Slice index 424; Field of view 387x387 mm; CT slice

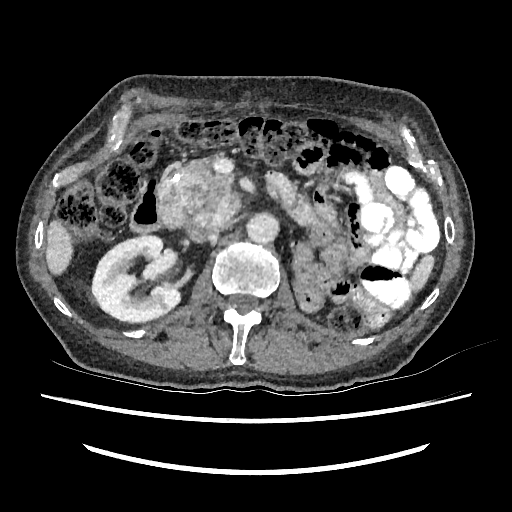

The kidney is bounded by box(92, 236, 179, 321). The liver is located at box(47, 222, 72, 273).